Computed tomography; Brain 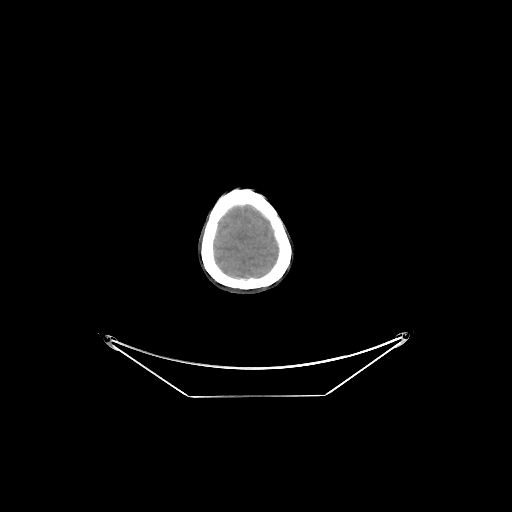 <segmentation>
  <brain>[214,205,278,278]</brain>
</segmentation>